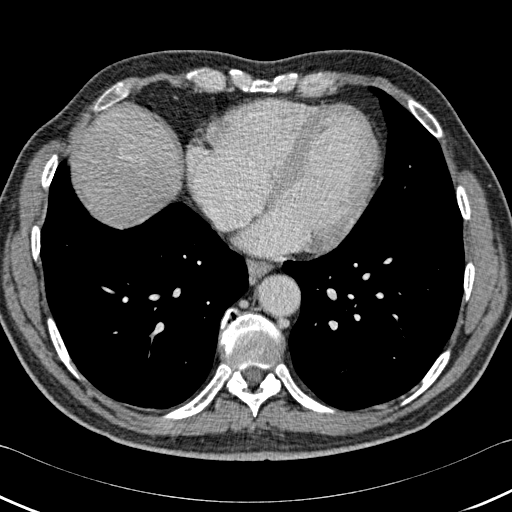 Image size 512x512, CT scan slice
2 lung regions appear at rect(275, 86, 465, 410); rect(40, 159, 248, 408). 10 bone regions appear at rect(41, 155, 57, 187); rect(464, 263, 474, 299); rect(163, 309, 333, 419); rect(94, 82, 128, 110); rect(457, 186, 470, 219); rect(407, 351, 449, 401); rect(31, 226, 39, 259); rect(241, 74, 291, 92); rect(48, 318, 78, 377); rect(408, 100, 441, 137). 2 liver regions are located at rect(136, 156, 166, 212); rect(84, 117, 150, 226).